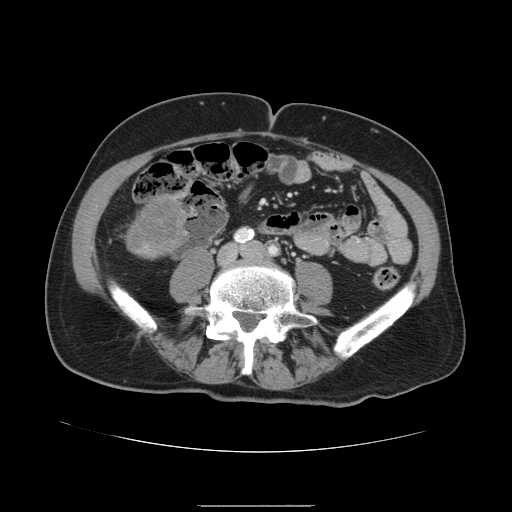 CT slice; 512x512
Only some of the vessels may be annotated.
Liver tumor: bounding box <bbox>128, 198, 182, 253</bbox>.